CT, Image width 394 mm, 512x512 px

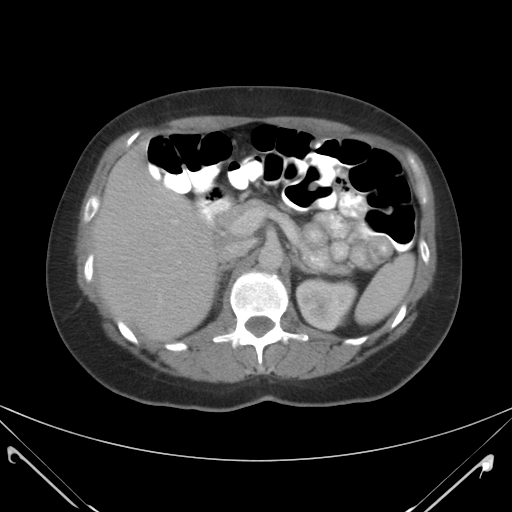
Spleen at <box>357,255,413,323</box>.